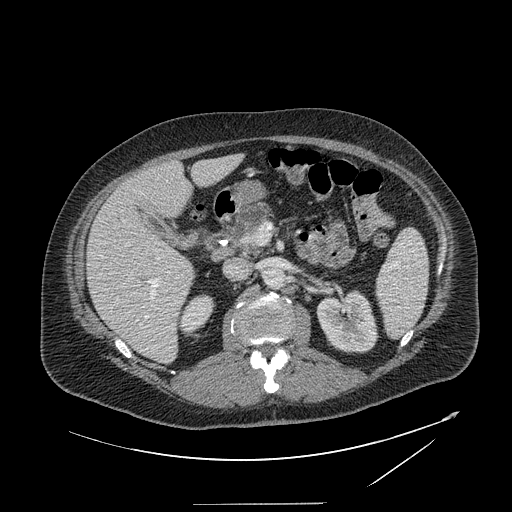

Computed tomography
pancreas: x1=232, y1=204, x2=272, y2=254